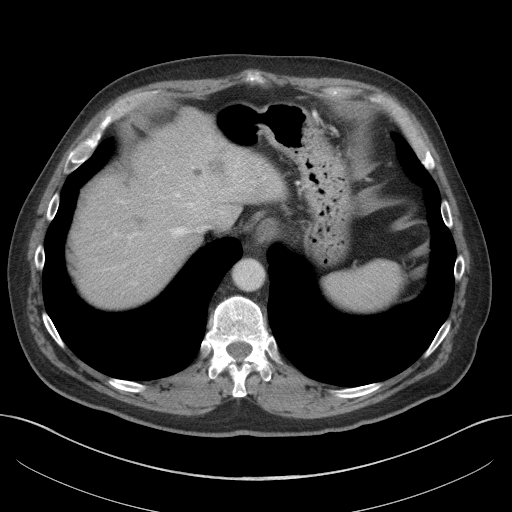

CT
The liver is bounded by [x1=68, y1=110, x2=274, y2=309]. 3 hepatic lesion regions appear at [x1=136, y1=215, x2=145, y2=227], [x1=194, y1=168, x2=201, y2=175], [x1=210, y1=159, x2=226, y2=175].